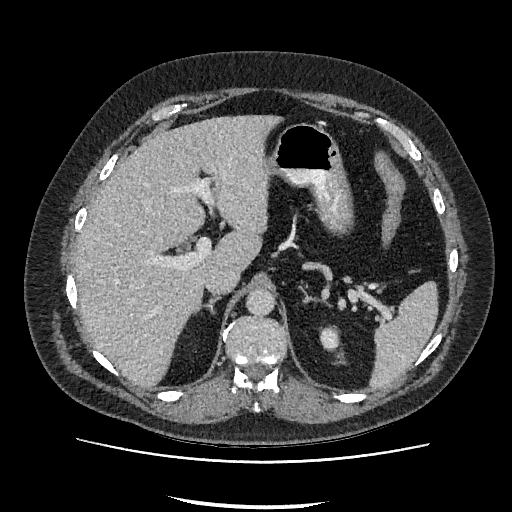
512x512 px; CT image
{
  "liver": [
    "[x1=75, y1=115, x2=282, y2=385]"
  ],
  "kidney": [
    "[x1=321, y1=330, x2=336, y2=347]"
  ]
}